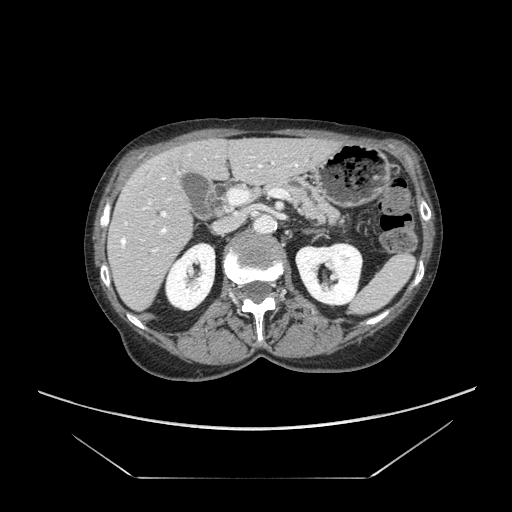
CT. Segmented structures:
• pancreas: <box>264,176,349,233</box>